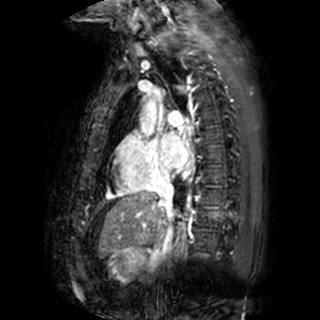
MR image, Image size 320x320
Segmented structures:
* left atrium: {"x1": 161, "y1": 131, "x2": 187, "y2": 167}